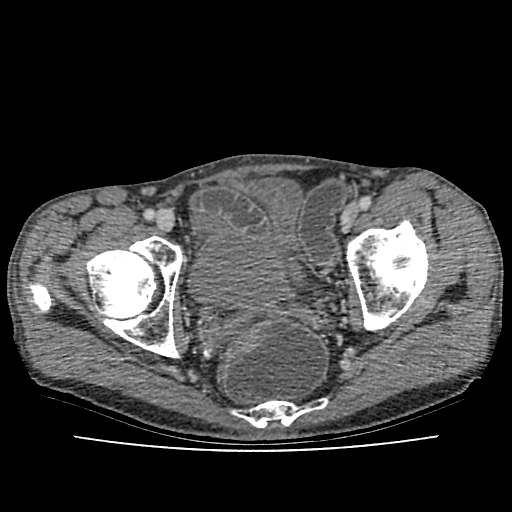 Pelvis; CT slice
The urinary bladder appears at (187, 177, 303, 308).